Field of view 35x52 mm, Medial temporal lobe, MR
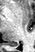

• posterior hippocampus: bbox=[6, 42, 17, 46]